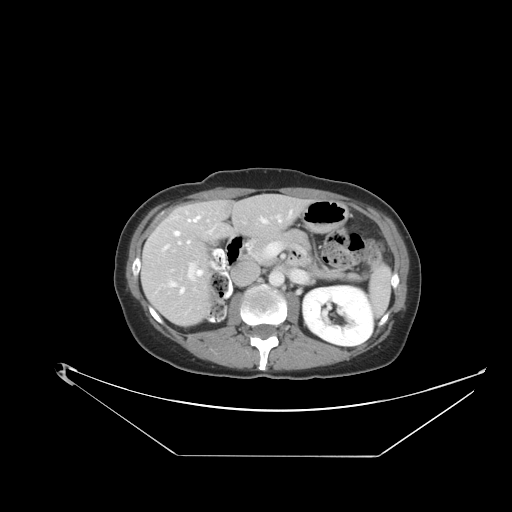

CT image; 512x512; Abdomen
Pancreas at {"x1": 250, "y1": 229, "x2": 362, "y2": 281}.